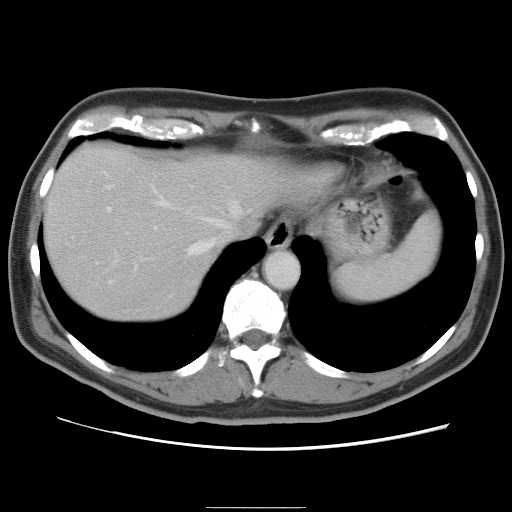 Abdomen; CT scan slice

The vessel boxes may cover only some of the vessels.
Hepatic vessel at [186, 211, 188, 213], [140, 257, 143, 259], [230, 200, 239, 214], [113, 253, 118, 262], [104, 172, 105, 174], [108, 279, 112, 282], [152, 186, 167, 205], [187, 239, 213, 254], [107, 206, 110, 210], [106, 185, 111, 188], [207, 217, 225, 226], [154, 225, 156, 228], [134, 265, 136, 269].